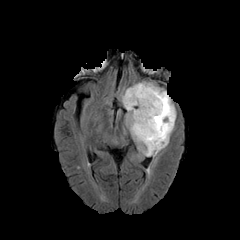
FLAIR MR.
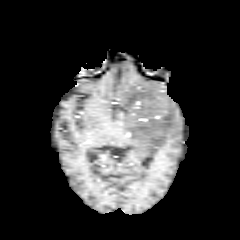
Same slice, T1-weighted magnetic resonance.
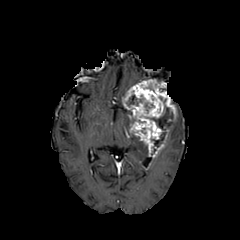
Same slice, post-contrast T1-weighted MR.
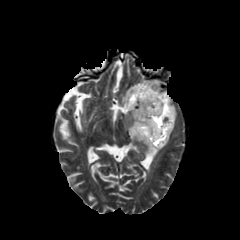
T2-weighted MR image.
Brain.
2 non-enhancing tumor core regions appear at [150,96,173,146], [127,95,143,106]. 3 edema regions are located at [150,114,177,163], [118,81,141,103], [123,110,150,158]. The enhancing tumor is bounded by [122,81,176,155].